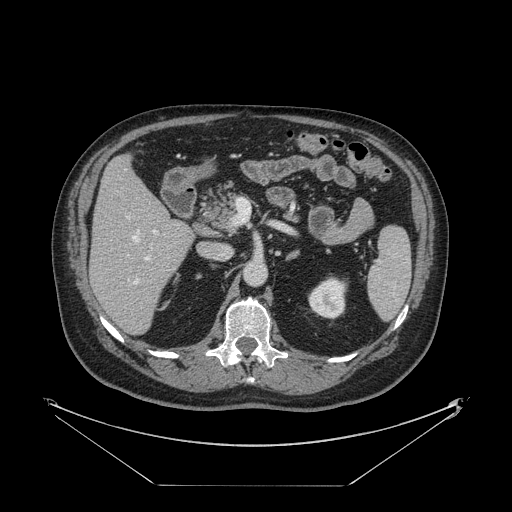 CT; Liver

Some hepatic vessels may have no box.
hepatic_vessel:
  - left=153, top=230, right=156, bottom=232
  - left=145, top=257, right=148, bottom=260